Field of view 434x434 mm, CT slice

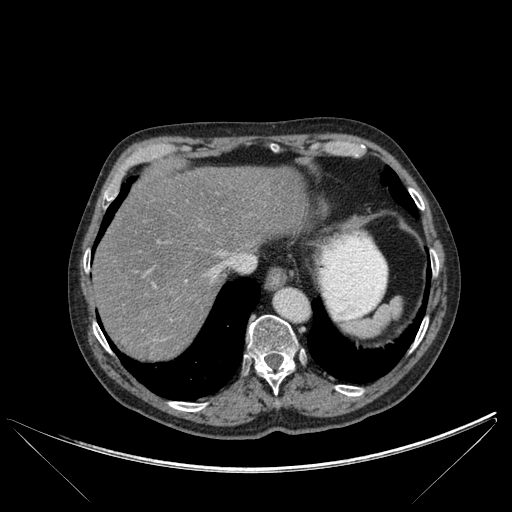

{"liver": ["(90,166,304,361)"], "lung": ["(95,177,135,246)", "(108,278,260,400)", "(381,166,418,217)", "(307,266,430,382)"], "bone": ["(93,323,110,351)", "(83,254,89,271)", "(409,188,424,209)", "(335,385,362,396)", "(431,251,438,273)", "(169,402,205,411)", "(413,318,428,347)", "(104,191,112,200)", "(246,315,297,394)"]}